Abdomen, CT, Slice 299/427 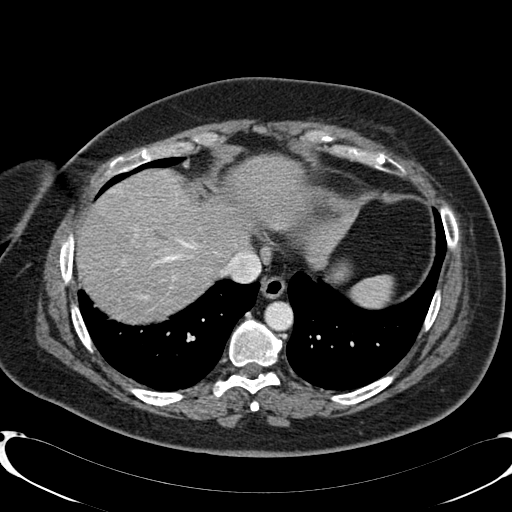

liver:
  - bbox=[306, 202, 359, 270]
  - bbox=[77, 158, 306, 322]